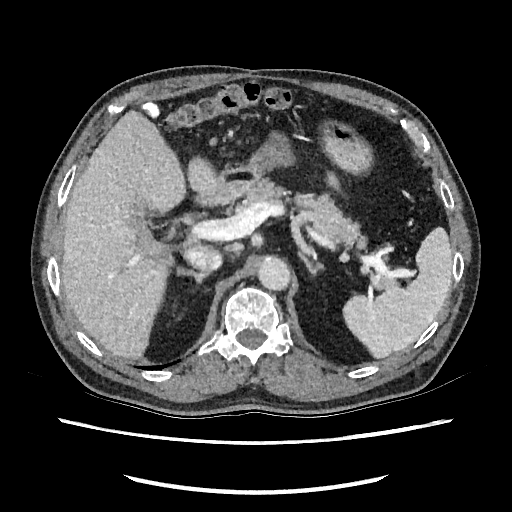 512x512. Computed tomography.
2 liver regions are located at 189, 160, 218, 192; 63, 113, 185, 358. The liver lesion is located at 136, 218, 170, 266.